Brain
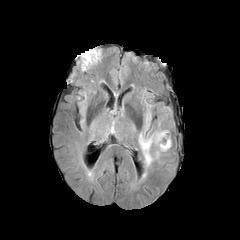
FLAIR MR image.
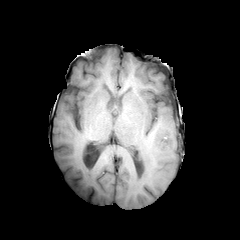
T1-weighted magnetic resonance.
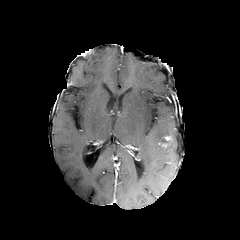
Post-contrast T1-weighted MRI.
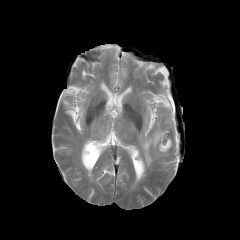
T2-weighted MR.
<segmentation>
  <edema>138,103,171,168; 104,114,115,136</edema>
</segmentation>